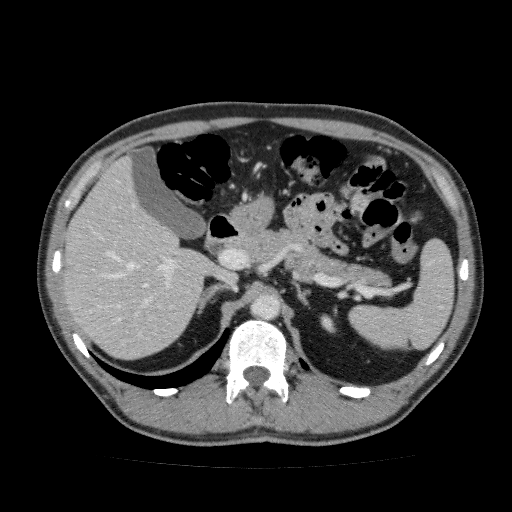
Abdomen; CT image

Annotated regions:
• liver: (62, 155, 238, 360)
• kidney: (323, 318, 331, 328)